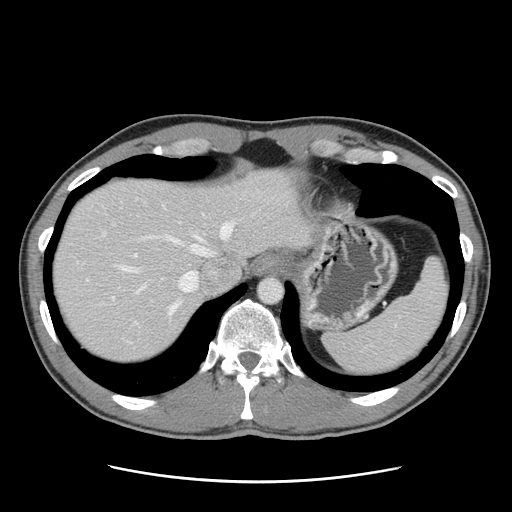
Liver | Image size 512x512 | CT scan slice

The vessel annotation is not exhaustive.
<segmentation>
  <hepatic_vessel>box=[144, 236, 153, 237]; box=[112, 296, 113, 298]; box=[168, 237, 180, 242]; box=[168, 301, 178, 314]; box=[102, 233, 104, 235]; box=[161, 278, 162, 279]; box=[134, 254, 136, 256]; box=[179, 271, 196, 290]; box=[136, 285, 143, 291]; box=[220, 222, 232, 239]; box=[195, 235, 203, 241]; box=[191, 244, 210, 255]; box=[120, 266, 138, 272]</hepatic_vessel>
</segmentation>